Image size 512x512 | CT | Slice index 43

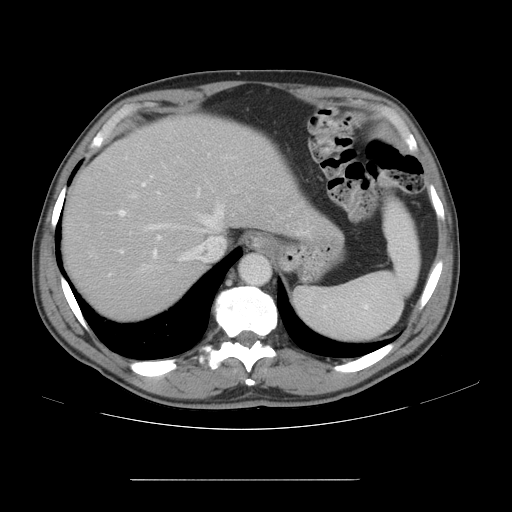
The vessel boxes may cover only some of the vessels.
liver tumor: l=80, t=209, r=96, b=223 | hepatic vessel: l=208, t=153, r=209, b=155; l=201, t=205, r=223, b=226; l=197, t=187, r=200, b=196; l=162, t=164, r=164, b=165; l=119, t=250, r=122, b=252; l=151, t=175, r=153, b=177; l=157, t=236, r=160, b=239; l=142, t=182, r=145, b=186; l=119, t=210, r=125, b=215; l=152, t=249, r=156, b=257; l=130, t=196, r=134, b=196; l=179, t=252, r=189, b=260